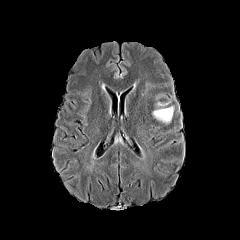
FLAIR MR.
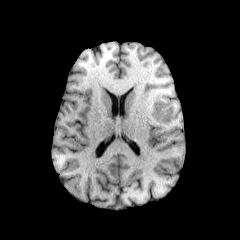
T1-weighted MRI of the same slice.
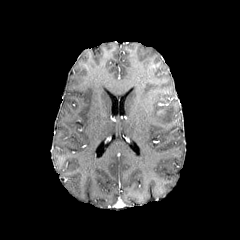
Post-contrast T1-weighted MR.
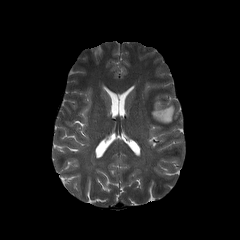
T2-weighted MR.
240x240 px | Brain
Findings:
• edema: box(151, 105, 174, 125)